Liver | Field of view 328x328 mm | CT 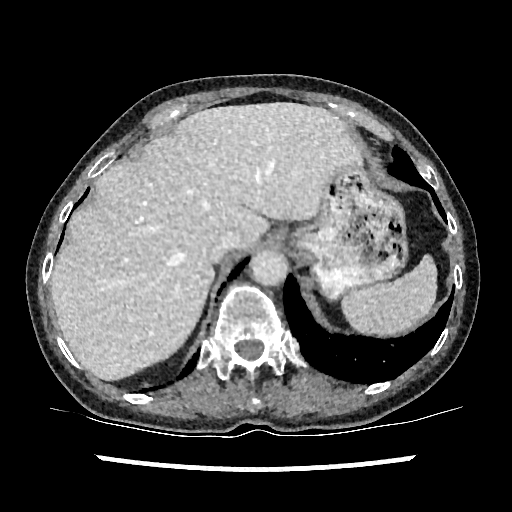

The liver is at 52,103,359,378.